Computed tomography.
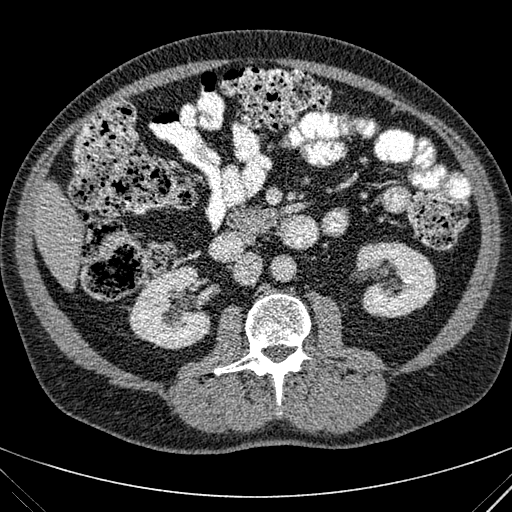
The liver is located at <box>35,182,81,289</box>. 2 kidney regions appear at <box>357,242,435,317</box>, <box>130,267,214,348</box>.